CT scan slice.
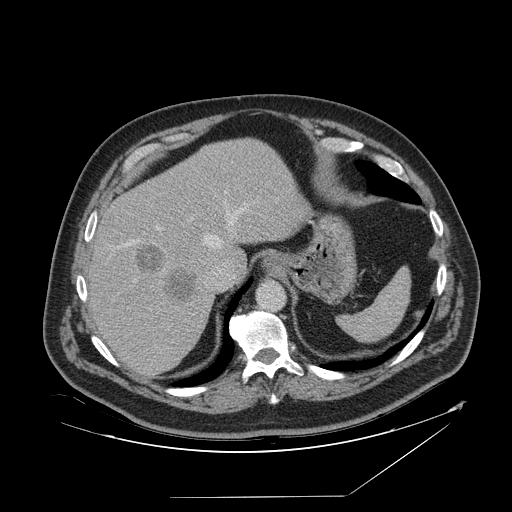
Annotated regions:
- spleen: box(338, 268, 410, 341)